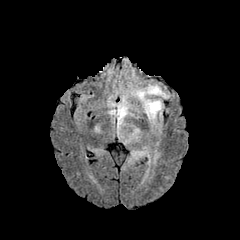
FLAIR MR image.
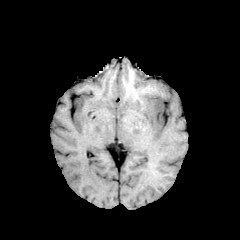
T1-weighted MR of the same slice.
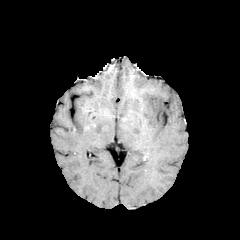
Post-contrast T1-weighted MR of the same slice.
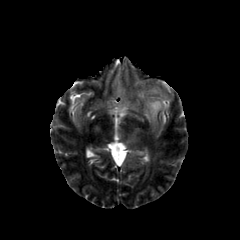
T2-weighted MR of the same slice.
Brain
2 edema regions are bounded by l=138, t=82, r=169, b=121; l=118, t=107, r=126, b=119.